Image width 400 mm; 320x320 px; MR image 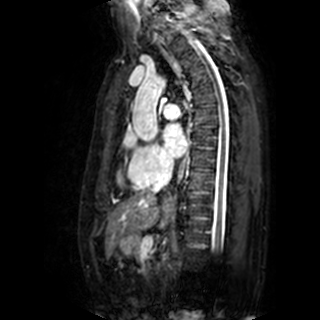 The left atrium is at 162 123 187 158.